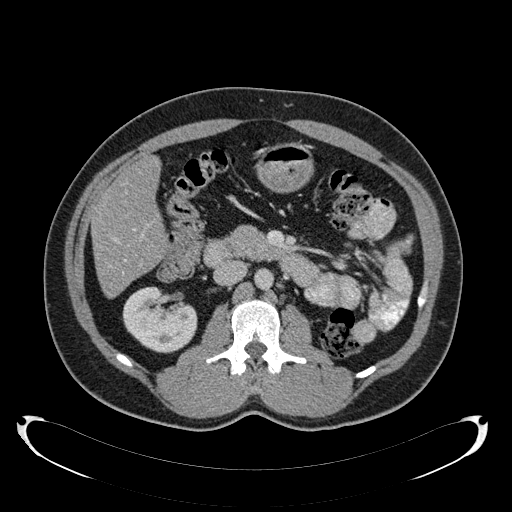

CT scan slice | Abdomen
2 kidney regions are located at x1=123, y1=287, x2=196, y2=351; x1=182, y1=351, x2=189, y2=358. The liver appears at x1=91, y1=157, x2=165, y2=296.